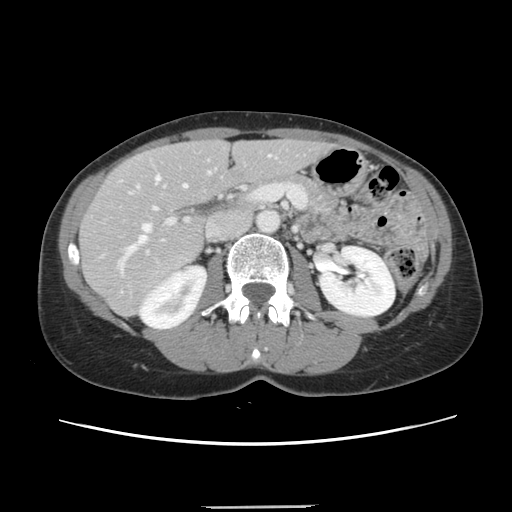
Abdomen. Computed tomography. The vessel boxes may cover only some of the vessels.
Hepatic vessel: l=146, t=251, r=147, b=253; l=268, t=155, r=270, b=156; l=153, t=207, r=156, b=209; l=208, t=171, r=210, b=173; l=118, t=245, r=135, b=270; l=137, t=186, r=138, b=188; l=155, t=175, r=159, b=183; l=166, t=218, r=173, b=223; l=183, t=184, r=186, b=186; l=137, t=223, r=150, b=243.